CT; Liver 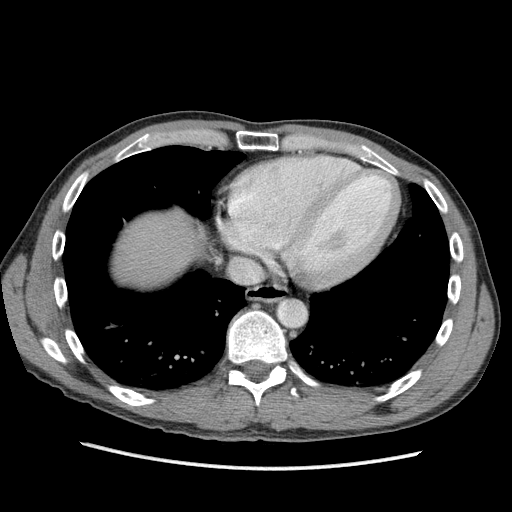

The liver is located at (left=112, top=208, right=205, bottom=287).